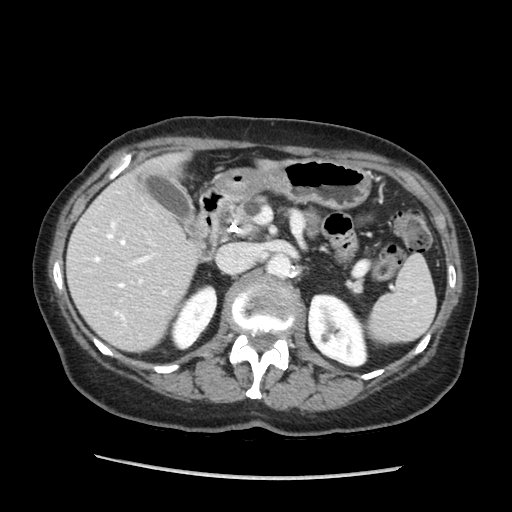 Abdomen. Computed tomography.

pancreas: [x1=235, y1=196, x2=266, y2=226]